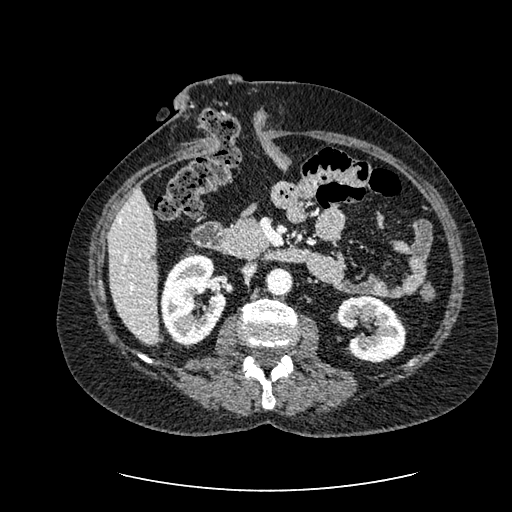 Computed tomography. Image size 512x512.

kidney:
  - x1=338 y1=296 x2=404 y2=361
  - x1=161 y1=255 x2=225 y2=344
liver:
  - x1=108 y1=186 x2=158 y2=344